Head
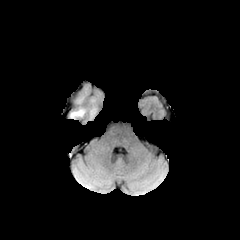
FLAIR MRI.
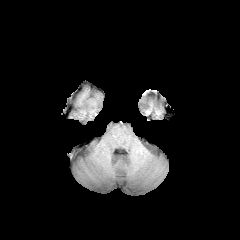
T1-weighted MR image.
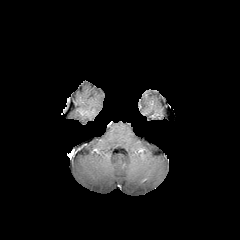
Post-contrast T1-weighted MR.
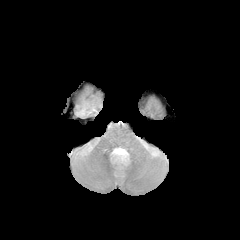
T2-weighted MR image.
Edema: {"x1": 74, "y1": 108, "x2": 86, "y2": 116}.